512x512 | CT | Abdomen
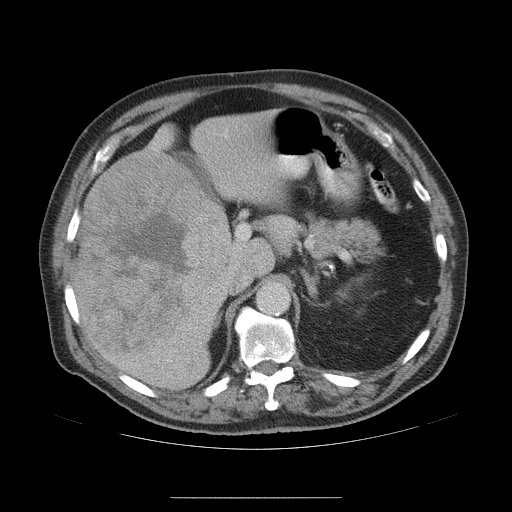 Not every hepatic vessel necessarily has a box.
Hepatic vessel at box(222, 131, 227, 137); box(195, 317, 196, 319); box(156, 360, 158, 361); box(243, 237, 244, 239).
Liver tumor at box(73, 152, 229, 357).